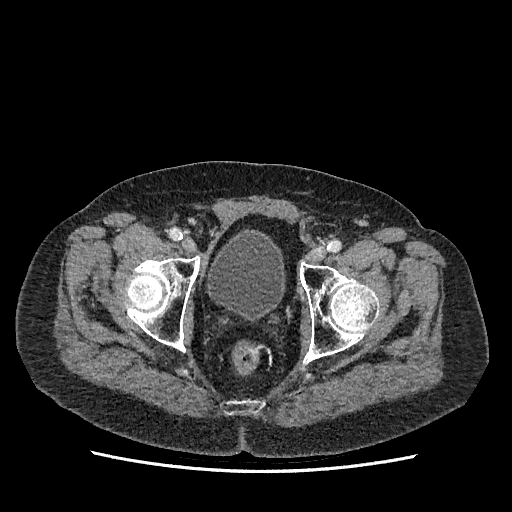 Pelvis, Image size 512x512, CT image
Annotated regions:
* urinary bladder: <bbox>207, 232, 283, 318</bbox>